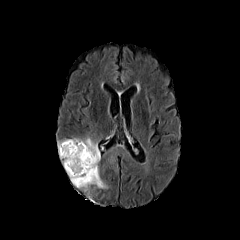
FLAIR MRI.
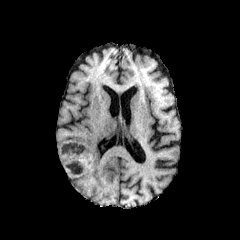
T1-weighted MR image.
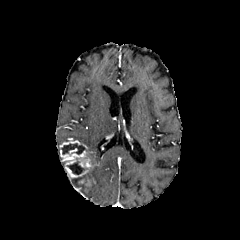
Post-contrast T1-weighted magnetic resonance.
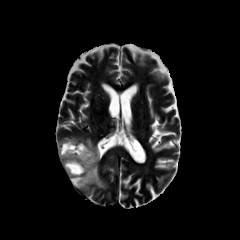
T2-weighted magnetic resonance.
Image size 240x240
Enhancing tumor — bbox=[59, 140, 96, 178].
Edema — bbox=[72, 136, 100, 162]; bbox=[71, 165, 108, 191].
Non-enhancing tumor core — bbox=[62, 143, 84, 155]; bbox=[66, 161, 84, 174].